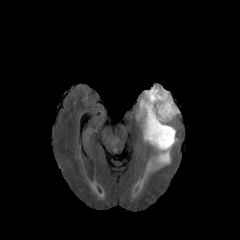
FLAIR MRI.
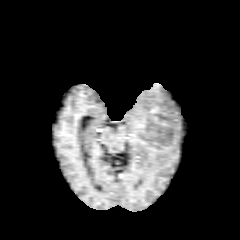
T1-weighted MR image of the same slice.
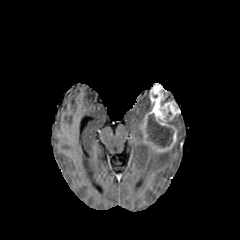
Post-contrast T1-weighted MR.
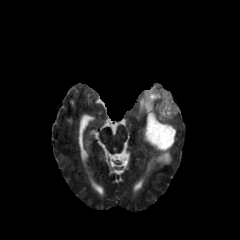
T2-weighted magnetic resonance of the same slice.
Brain.
The enhancing tumor appears at 142 83 180 152. 2 edema regions appear at 136 90 149 121, 137 149 171 187. The non-enhancing tumor core is at 147 115 173 147.